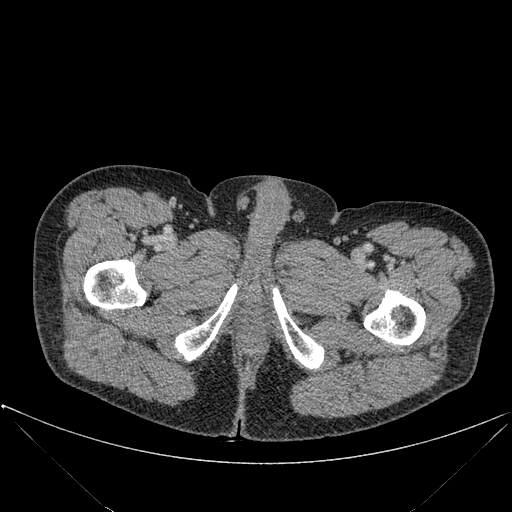
CT slice
Annotated regions:
• bone: (84, 260, 146, 309), (175, 284, 237, 360), (364, 290, 425, 345), (273, 288, 323, 368)